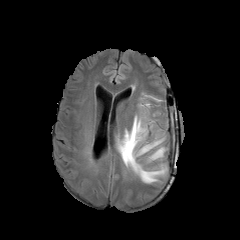
FLAIR MR image.
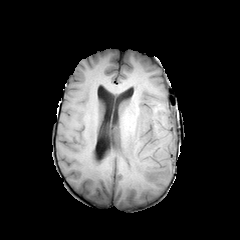
Same slice, T1-weighted MRI.
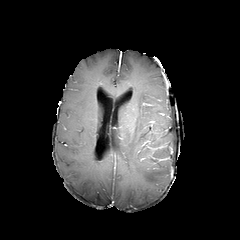
Post-contrast T1-weighted MR image.
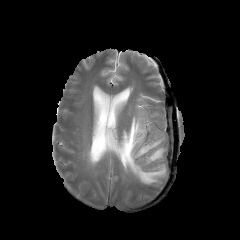
Same slice, T2-weighted magnetic resonance.
Brain
The edema is located at region(114, 93, 167, 185).